Slice 412 of 816, CT scan slice

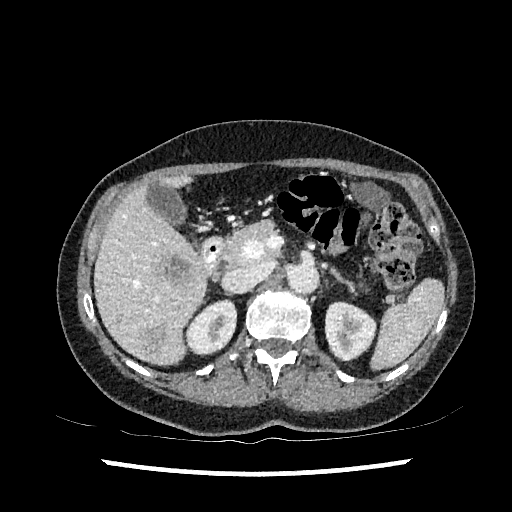 2 liver regions are bounded by {"x1": 94, "y1": 186, "x2": 204, "y2": 363}, {"x1": 163, "y1": 177, "x2": 186, "y2": 186}. 2 kidney regions are bounded by {"x1": 187, "y1": 301, "x2": 236, "y2": 353}, {"x1": 325, "y1": 303, "x2": 375, "y2": 359}. 2 liver lesion regions are bounded by {"x1": 144, "y1": 325, "x2": 167, "y2": 354}, {"x1": 160, "y1": 255, "x2": 194, "y2": 286}.